Slice index 122, Brain
FLAIR magnetic resonance.
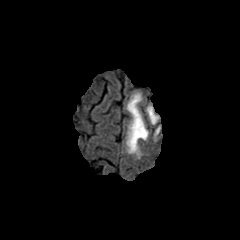
T1-weighted magnetic resonance.
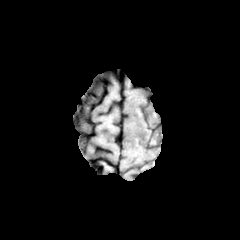
Post-contrast T1-weighted MR image.
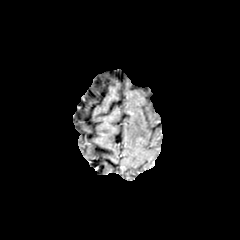
T2-weighted MRI.
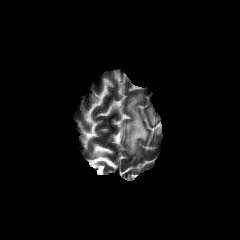
edema: 124,92,160,155